Head | Slice 103 of 155
FLAIR MR image.
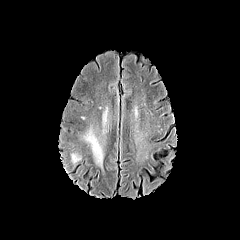
T1-weighted magnetic resonance.
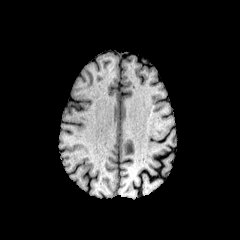
Post-contrast T1-weighted MR.
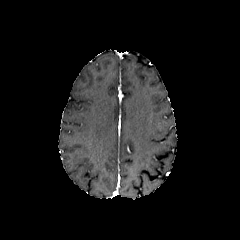
T2-weighted MR.
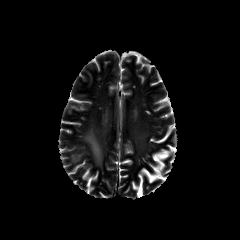
Edema: bounding box (left=83, top=129, right=102, bottom=167), (left=71, top=153, right=81, bottom=164).